Slice 126/161. CT.
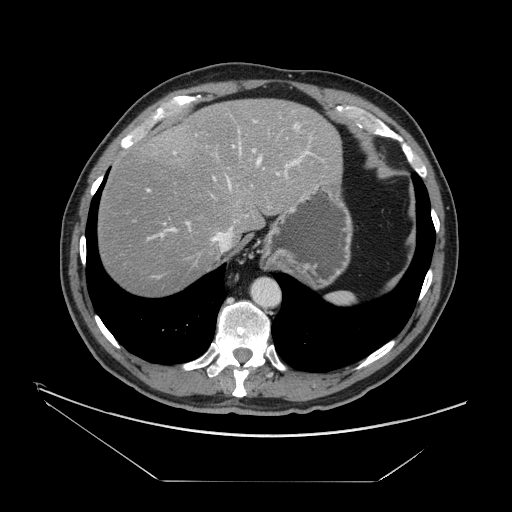 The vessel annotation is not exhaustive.
Hepatic vessel: bounding box bbox=[252, 149, 254, 151]; bbox=[285, 173, 286, 174]; bbox=[285, 151, 308, 167]; bbox=[164, 229, 167, 230]; bbox=[228, 180, 231, 187]; bbox=[295, 124, 298, 128]; bbox=[213, 233, 223, 240]; bbox=[230, 228, 231, 231]; bbox=[257, 157, 260, 164].